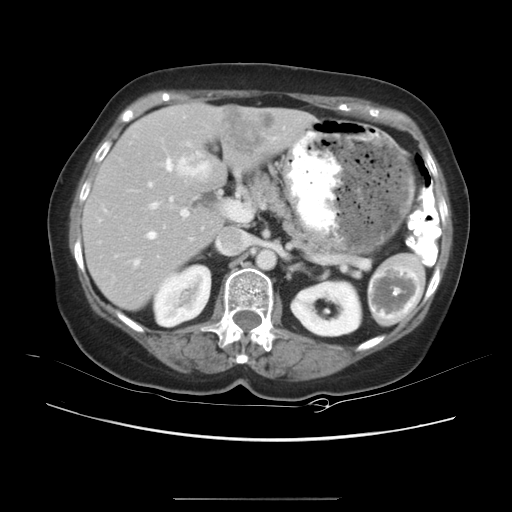 CT image, Liver
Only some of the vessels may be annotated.
12 hepatic vessel regions appear at [189,238,192,240], [146,231,156,239], [148,183,151,186], [185,142,191,146], [161,152,210,180], [102,206,106,211], [169,197,172,208], [269,137,277,141], [129,259,139,266], [283,128,284,129], [149,202,159,208], [180,208,188,217]. The liver tumor is located at [222,110,276,155].